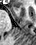
Medial temporal lobe. MR.

<segmentation>
  <anterior_hippocampus>x1=15 y1=7 x2=17 y2=9</anterior_hippocampus>
</segmentation>